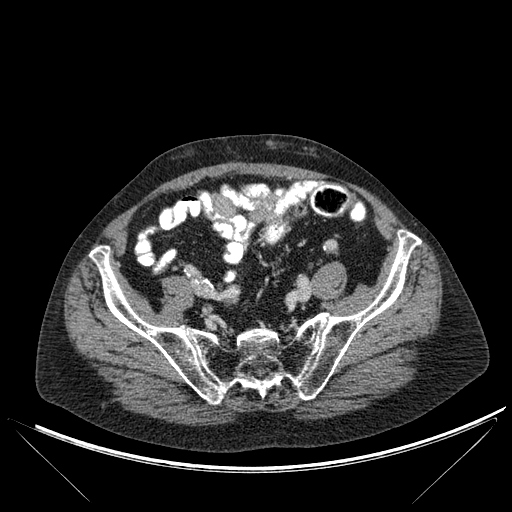
CT image

<segmentation>
  <bone>[89,230,421,403]</bone>
</segmentation>